CT
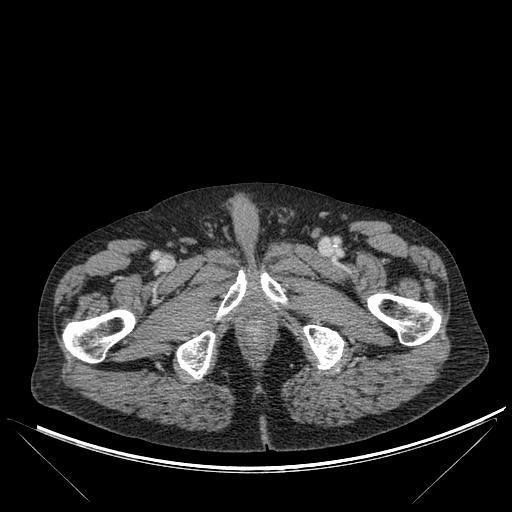

Bone = x1=216 y1=270 x2=246 y2=319, x1=177 y1=331 x2=215 y2=379, x1=367 y1=293 x2=441 y2=345, x1=62 y1=309 x2=135 y2=362, x1=261 y1=272 x2=286 y2=303, x1=303 y1=325 x2=343 y2=369.